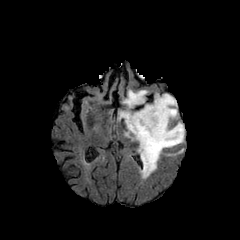
FLAIR MR.
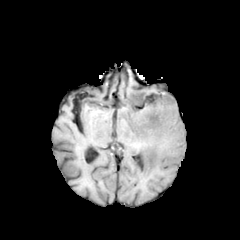
Same slice, T1-weighted magnetic resonance.
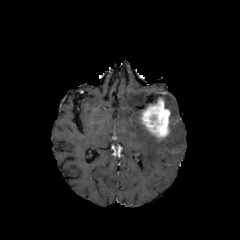
Post-contrast T1-weighted magnetic resonance.
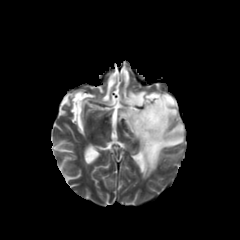
Same slice, T2-weighted MRI.
Findings:
* enhancing tumor: [140,96,170,140]
* edema: [117,89,184,178]